FLAIR MRI.
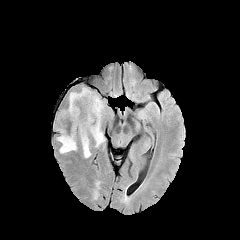
T1-weighted MR.
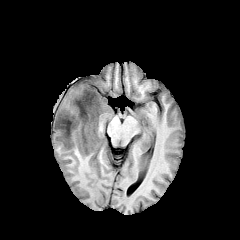
Post-contrast T1-weighted MR.
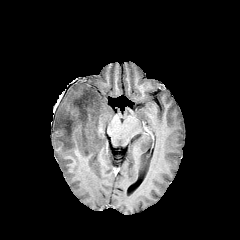
T2-weighted MR image.
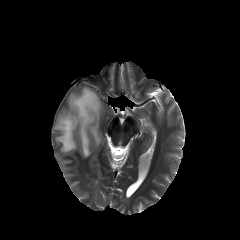
Brain
The edema is bounded by rect(55, 87, 106, 157). The non-enhancing tumor core is bounded by rect(62, 90, 99, 137).